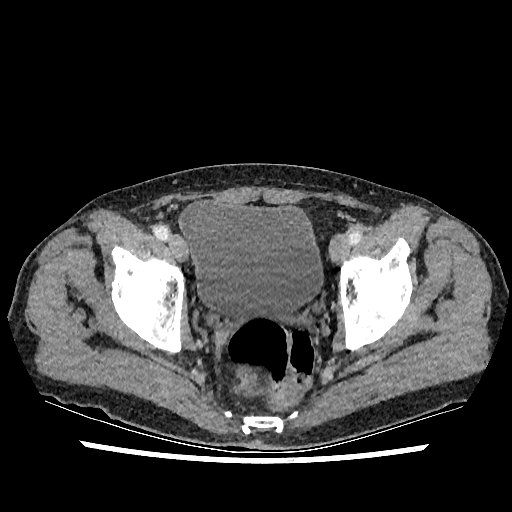

Lower abdomen, Image size 512x512, CT
Urinary bladder — l=181, t=200, r=323, b=333.